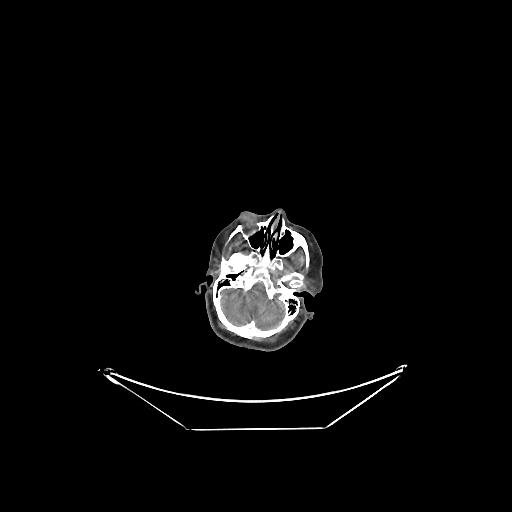
CT | Image size 512x512 | Head
{"brain": ["box(220, 281, 285, 330)"]}